Slice 305 of 519 | CT slice | 512x512 px 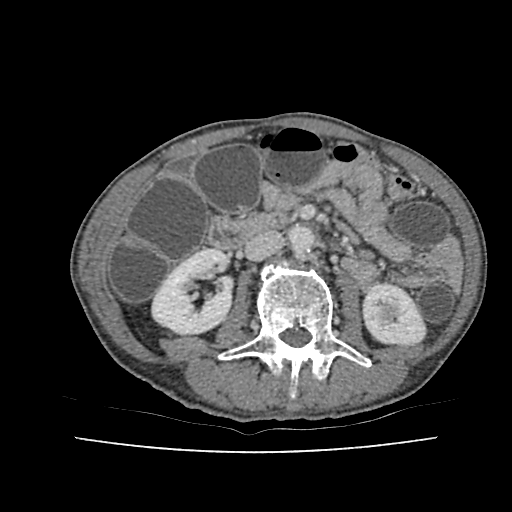

<segmentation>
  <kidney>box(152, 249, 231, 333); box(364, 285, 424, 343)</kidney>
</segmentation>